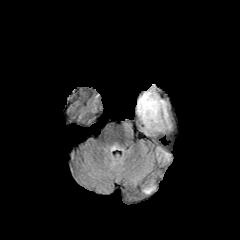
FLAIR MRI.
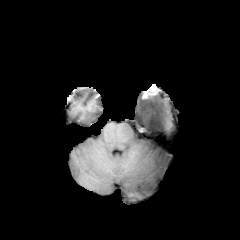
Same slice, T1-weighted MRI.
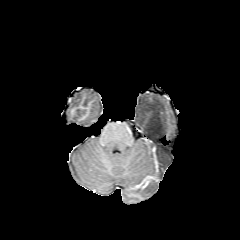
Post-contrast T1-weighted MR image.
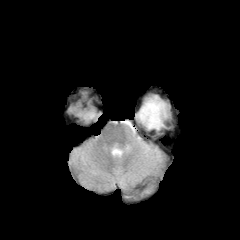
T2-weighted MR.
Image size 240x240
Findings:
* edema: bbox=[138, 140, 155, 176]; bbox=[143, 184, 155, 193]; bbox=[158, 147, 168, 162]; bbox=[136, 92, 169, 133]
* non-enhancing tumor core: bbox=[153, 148, 162, 160]; bbox=[142, 101, 163, 129]